CT scan slice

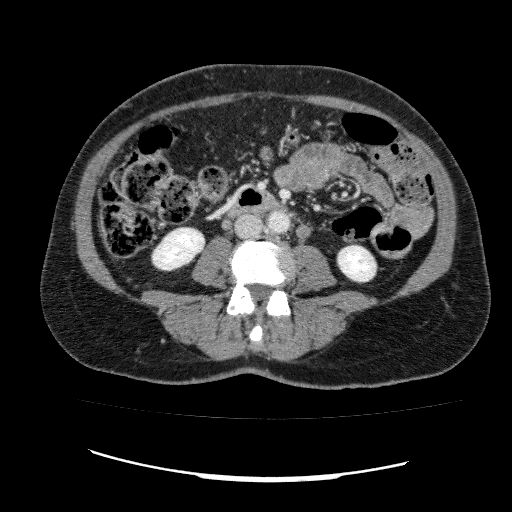

• kidney: bbox=[338, 246, 375, 281]; bbox=[153, 228, 203, 269]